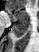
Hippocampus | 39x52 px | MR
The posterior hippocampus is bounded by (13,22,27,37). The anterior hippocampus appears at (6,8,27,21).